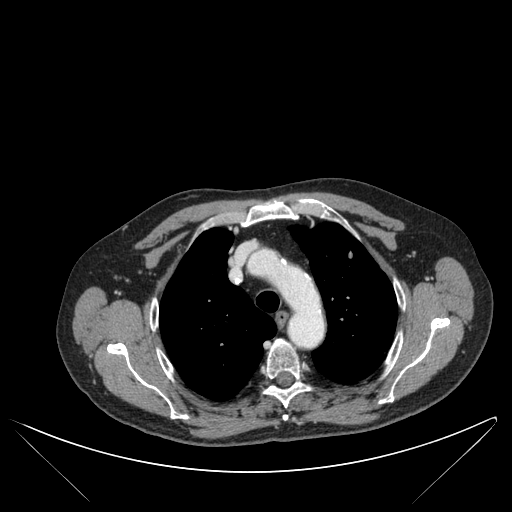

CT; Chest
2 lung regions are bounded by {"x1": 159, "y1": 228, "x2": 278, "y2": 400}, {"x1": 290, "y1": 223, "x2": 397, "y2": 384}. 8 bone regions are located at {"x1": 386, "y1": 332, "x2": 402, "y2": 371}, {"x1": 150, "y1": 298, "x2": 158, "y2": 329}, {"x1": 262, "y1": 339, "x2": 310, "y2": 407}, {"x1": 157, "y1": 349, "x2": 172, "y2": 379}, {"x1": 107, "y1": 343, "x2": 187, "y2": 418}, {"x1": 394, "y1": 280, "x2": 405, "y2": 308}, {"x1": 379, "y1": 318, "x2": 449, "y2": 403}, {"x1": 241, "y1": 199, "x2": 330, "y2": 226}.